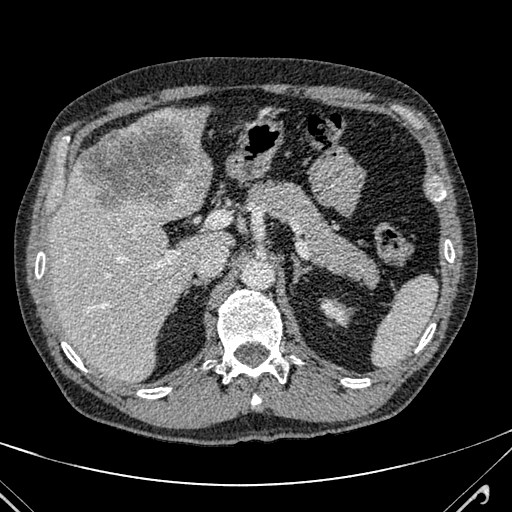
CT slice.
liver lesion: (78, 111, 210, 209) | liver: (49, 159, 232, 381), (117, 115, 150, 132), (159, 108, 207, 147)